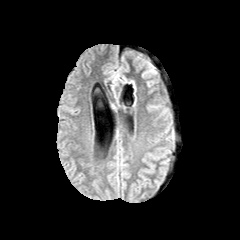
FLAIR MRI.
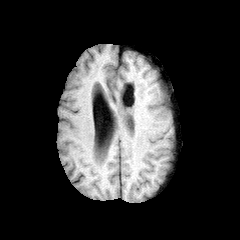
Same slice, T1-weighted MR image.
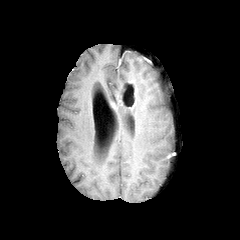
Post-contrast T1-weighted magnetic resonance.
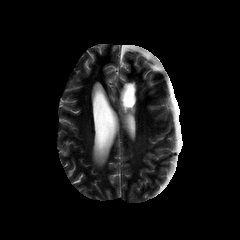
T2-weighted MR.
Edema at (109,70,118,88).